Field of view 240 mm wide, 1.00 mm slice spacing, 240x240, Head
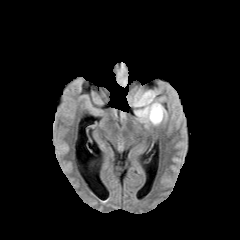
FLAIR magnetic resonance.
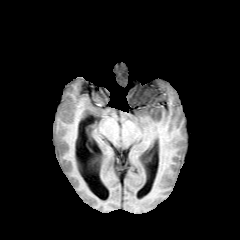
Same slice, T1-weighted MR image.
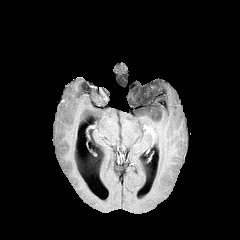
Post-contrast T1-weighted MR.
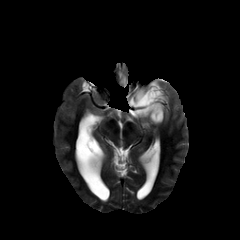
T2-weighted MR image.
edema: box=[135, 101, 166, 126]; box=[126, 89, 136, 106]; box=[116, 63, 128, 87] | non-enhancing tumor core: box=[133, 84, 162, 119]